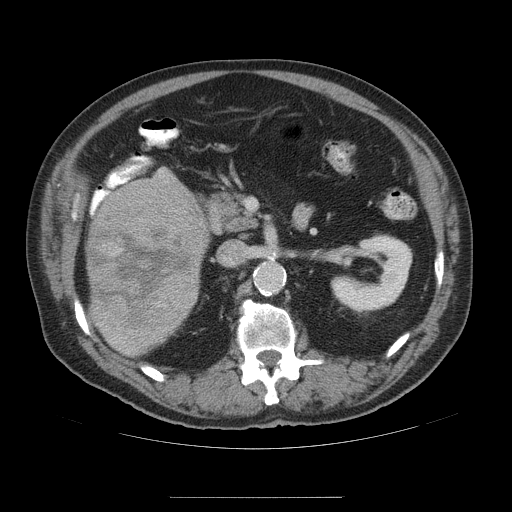 Image size 512x512; Abdomen; CT image

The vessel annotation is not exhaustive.
{
  "liver_tumor": [
    "(x1=87, y1=177, x2=208, y2=338)"
  ]
}